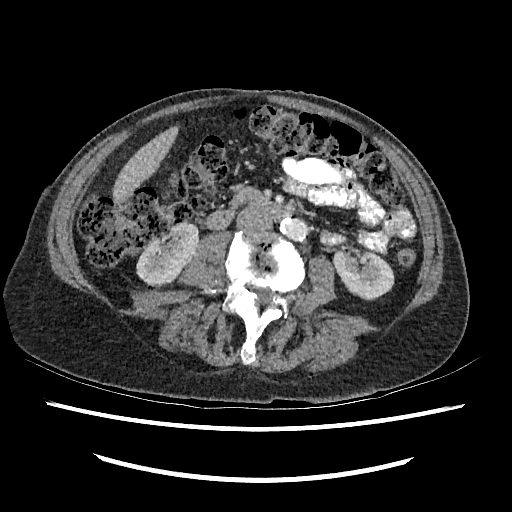

CT image. Abdomen. liver:
  - x1=114 y1=127 x2=176 y2=200
kidney:
  - x1=137 y1=225 x2=198 y2=284
  - x1=334 y1=253 x2=393 y2=298